240x240 px | Slice 46/155
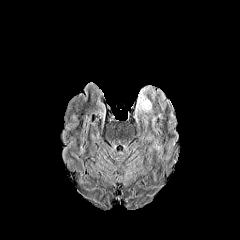
FLAIR MR.
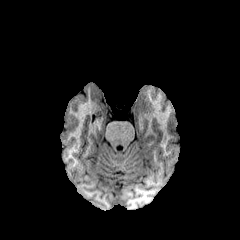
T1-weighted MRI.
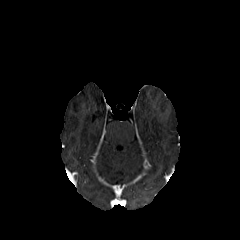
Post-contrast T1-weighted MR image.
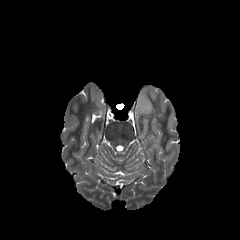
Same slice, T2-weighted MR image.
2 edema regions are bounded by region(152, 117, 158, 133); region(135, 85, 154, 129).